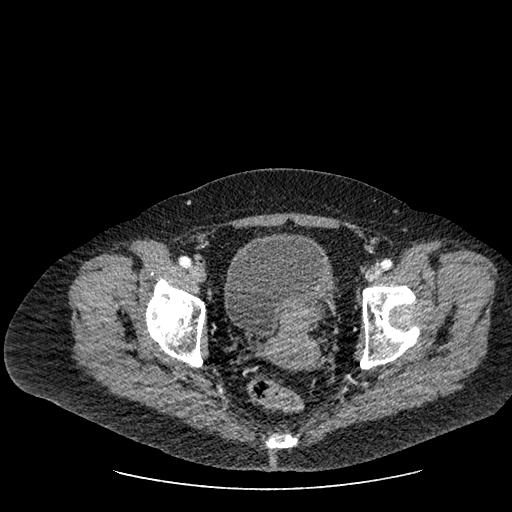

Pelvis, Computed tomography

Urinary bladder — bbox=[225, 232, 332, 336].